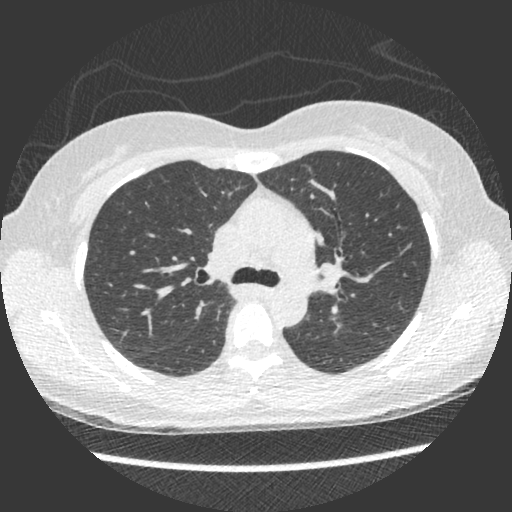
CT slice; Thorax
{"lung_tumor": ["329 313 342 327"]}